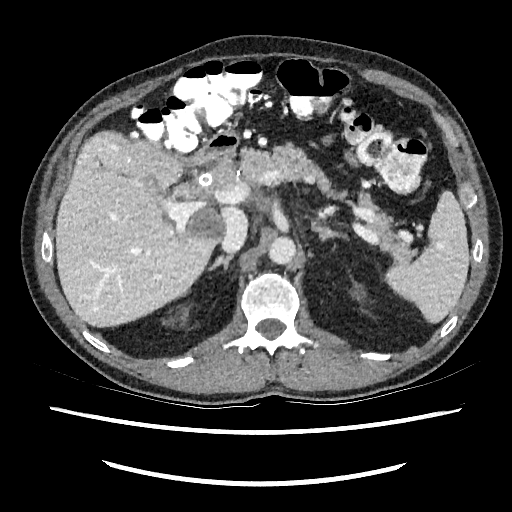
CT slice. Abdomen.

{"liver_lesion": ["<bbox>188, 209, 222, 239</bbox>", "<bbox>213, 161, 232, 184</bbox>", "<bbox>177, 183, 193, 197</bbox>"], "liver": ["<bbox>170, 184, 188, 199</bbox>", "<bbox>56, 132, 219, 325</bbox>", "<bbox>224, 159, 233, 184</bbox>"]}